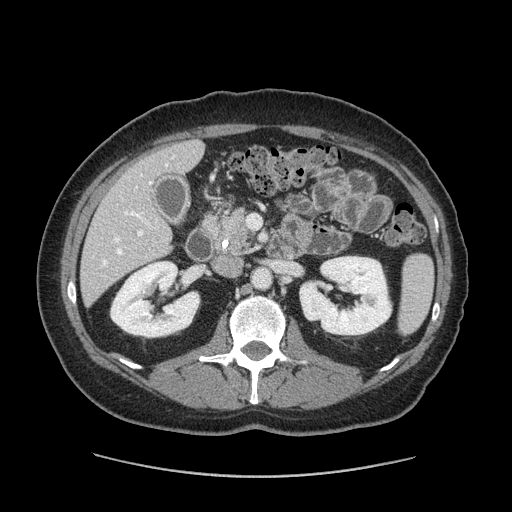
512x512 px | CT slice

Pancreas = (x1=204, y1=209, x2=248, y2=251).
Pancreatic tumor = (x1=225, y1=224, x2=247, y2=247).